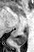

MR image; Hippocampus; 34x52

The posterior hippocampus is at {"x1": 12, "y1": 31, "x2": 27, "y2": 45}.